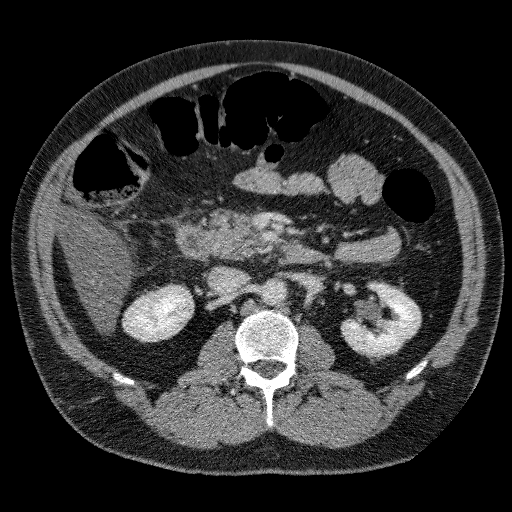 CT

Annotated regions:
* kidney: 342,284,419,353; 124,287,191,339
* liver: 58,208,130,329